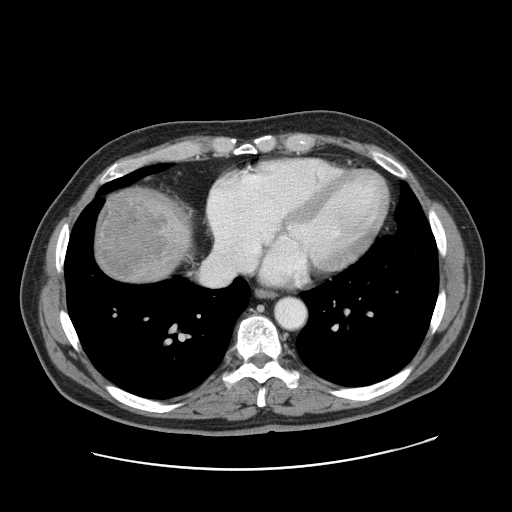 CT slice | Liver | Image size 512x512

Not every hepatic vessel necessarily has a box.
The liver tumor is located at (left=97, top=191, right=164, bottom=278).